Field of view 240 mm wide, 1.00 mm slice spacing | Slice 99/155
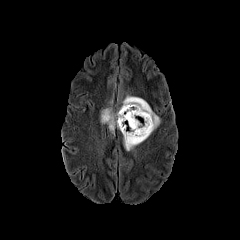
FLAIR MR.
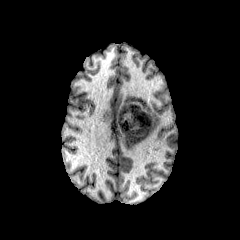
T1-weighted MR.
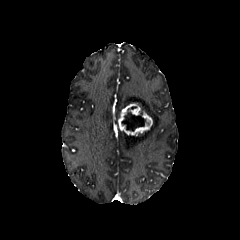
Post-contrast T1-weighted MR image.
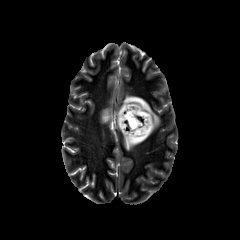
T2-weighted MRI.
Findings:
- non-enhancing tumor core: <bbox>121, 111, 145, 131</bbox>
- enhancing tumor: <bbox>118, 103, 153, 136</bbox>
- edema: <bbox>118, 92, 161, 151</bbox>, <bbox>100, 107, 113, 131</bbox>